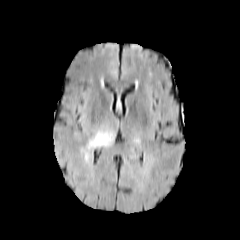
FLAIR MRI.
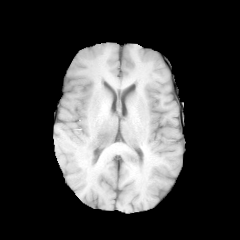
T1-weighted MR image.
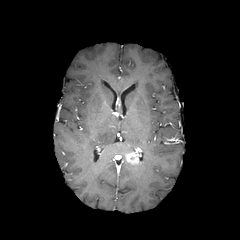
Post-contrast T1-weighted magnetic resonance.
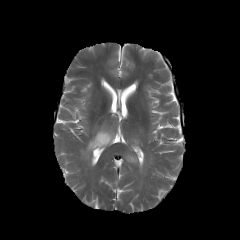
T2-weighted magnetic resonance of the same slice.
Brain
enhancing_tumor:
  - (125,152,139,165)
edema:
  - (83,130,113,157)